MRI | 35x49 px 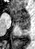 anterior hippocampus: 10 9 29 20 | posterior hippocampus: 17 21 29 32